FLAIR MR.
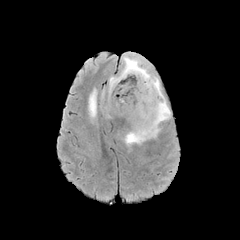
T1-weighted MR image.
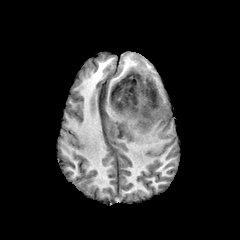
Post-contrast T1-weighted magnetic resonance.
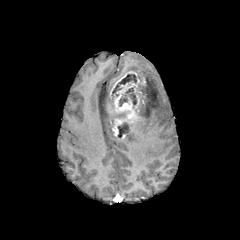
T2-weighted MR.
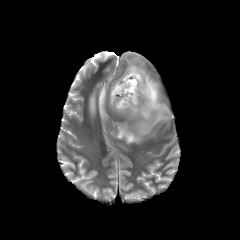
Edema = rect(109, 52, 170, 144); rect(89, 89, 96, 117).
Non-enhancing tumor core = rect(111, 74, 143, 111); rect(117, 122, 131, 138).
Enhancing tumor = rect(112, 83, 137, 136).